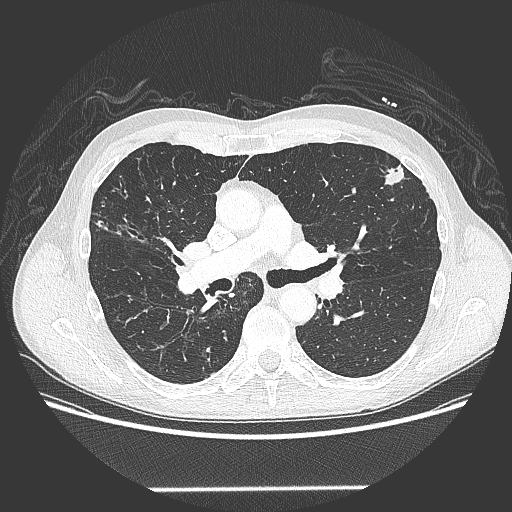 Computed tomography | Chest

The lung tumor is bounded by left=384, top=163, right=404, bottom=184.